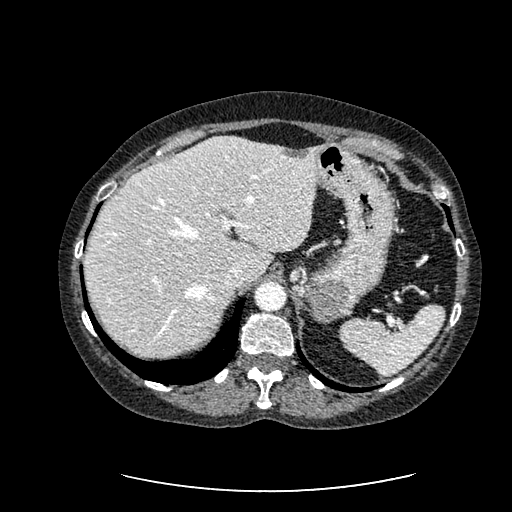
Abdomen. CT slice.

The liver lies within <bbox>83, 135, 320, 355</bbox>. The focal liver lesion is at <bbox>281, 147, 309, 158</bbox>.